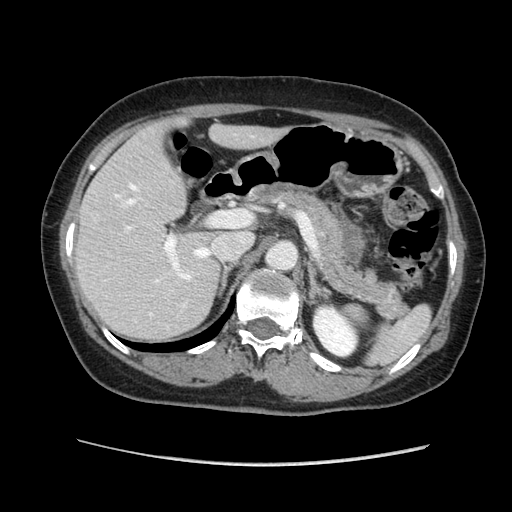

CT scan slice
<segmentation>
  <pancreas>(x1=257, y1=185, x2=410, y2=322)</pancreas>
</segmentation>